FLAIR MR image.
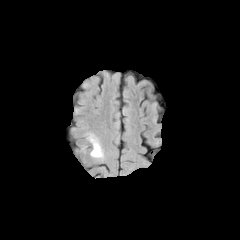
T1-weighted MR.
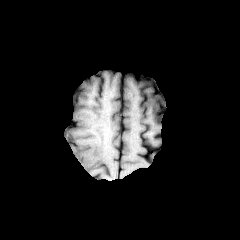
Post-contrast T1-weighted magnetic resonance.
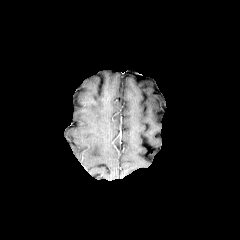
T2-weighted MRI.
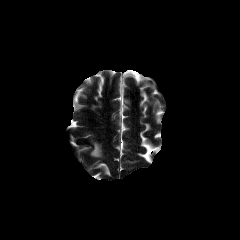
Brain.
Edema: bounding box {"x1": 91, "y1": 143, "x2": 101, "y2": 156}.